FLAIR magnetic resonance.
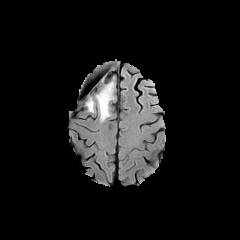
T1-weighted magnetic resonance.
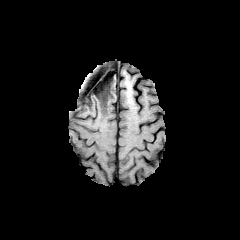
Post-contrast T1-weighted MR.
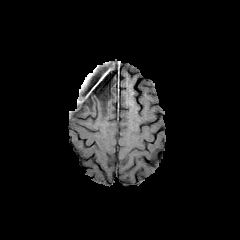
T2-weighted MR.
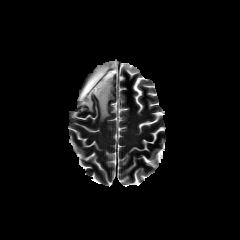
Head
The edema appears at (x1=84, y1=81, x2=114, y2=121). The non-enhancing tumor core is bounded by (x1=84, y1=79, x2=111, y2=103).